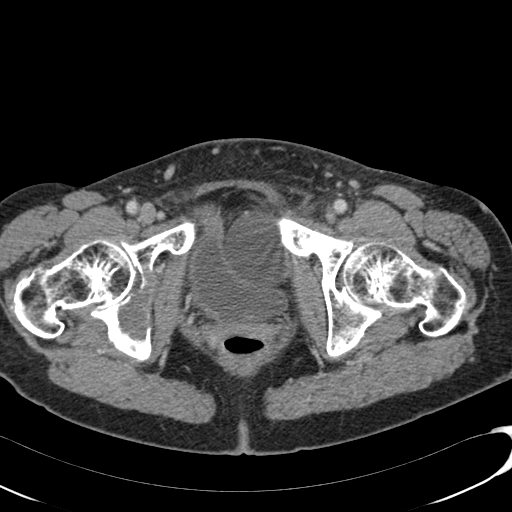

Lower abdomen, CT slice
{"urinary_bladder": ["(191, 217, 288, 326)"]}